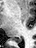

Magnetic resonance
Posterior hippocampus at 12,38,21,42.